CT scan slice | Slice index 138
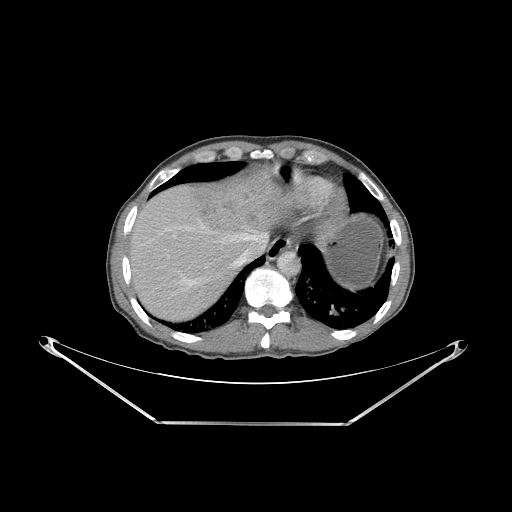

lung:
  - <bbox>154, 162, 243, 193</bbox>
  - <bbox>174, 259, 262, 332</bbox>
  - <bbox>295, 255, 394, 328</bbox>
  - <bbox>343, 174, 386, 226</bbox>
bone:
  - <bbox>131, 298, 149, 324</bbox>
  - <bbox>172, 332, 200, 342</bbox>
  - <bbox>251, 151, 269, 157</bbox>
  - <bbox>124, 206, 136, 233</bbox>
  - <bbox>390, 220, 400, 244</bbox>
  - <bbox>246, 268, 291, 347</bbox>
  - <bbox>392, 263, 399, 284</bbox>
  - <bbox>122, 257, 130, 283</bbox>
  - <bbox>374, 301, 390, 322</bbox>
  - <bbox>332, 330, 355, 339</bbox>
  - <bbox>152, 172, 167, 183</bbox>
  - <bbox>363, 177, 383, 199</bbox>
liver:
  - <bbox>132, 166, 270, 322</bbox>